Abdomen. 512x512 px. Computed tomography.

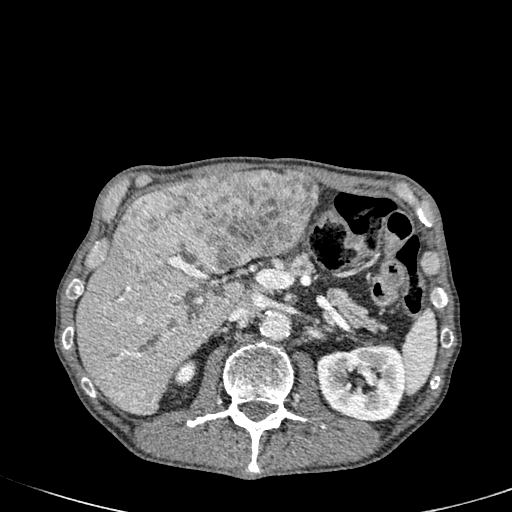

{
  "liver": [
    "<box>76,186,244,414</box>"
  ],
  "liver_lesion": [
    "<box>171,170,317,271</box>",
    "<box>150,220,157,231</box>"
  ],
  "kidney": [
    "<box>176,363,193,382</box>",
    "<box>318,346,406,420</box>"
  ]
}